512x512 px, Abdomen, CT slice 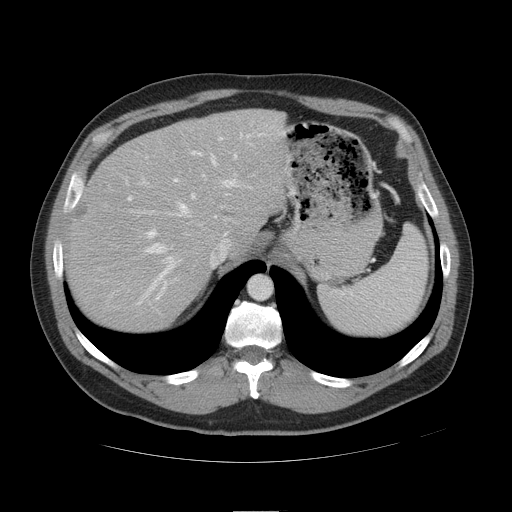

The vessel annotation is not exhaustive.
Top 15 of 17 hepatic vessel regions = 148 230 156 237, 177 204 190 215, 218 137 222 140, 192 151 201 155, 223 179 237 186, 147 243 163 252, 211 154 215 164, 128 196 131 200, 240 134 243 137, 192 194 194 198, 246 134 249 137, 157 281 166 298, 259 134 261 135, 177 260 179 261, 138 256 176 303.
Liver tumor = 75 202 89 217.